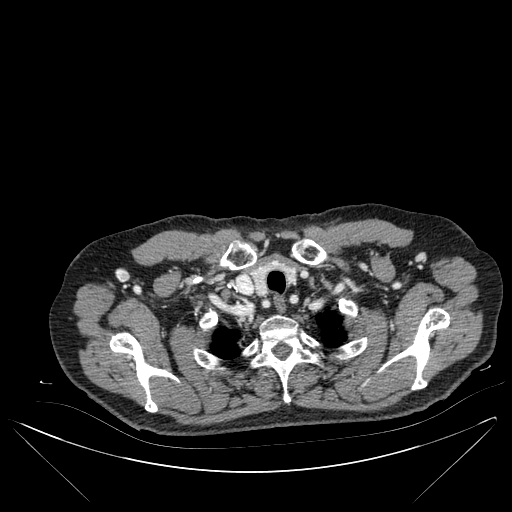
CT scan slice, 512x512 px

2 lung regions are bounded by <bbox>316, 312, 346, 346</bbox>, <bbox>211, 328, 239, 358</bbox>. 9 bone regions are bounded by <bbox>220, 241, 256, 269</bbox>, <bbox>381, 308, 449, 389</bbox>, <bbox>339, 298, 356, 316</bbox>, <bbox>193, 349, 217, 368</bbox>, <bbox>243, 315, 318, 401</bbox>, <bbox>292, 239, 326, 264</bbox>, <bbox>338, 338, 367, 358</bbox>, <bbox>110, 333, 177, 411</bbox>, <bbox>200, 309, 217, 329</bbox>.